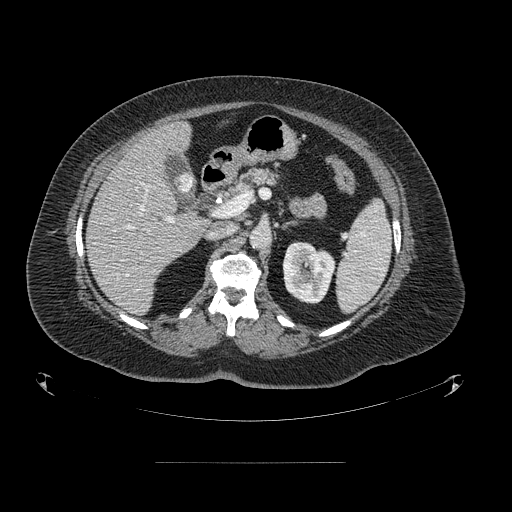
CT scan slice
Pancreas = 236,169,278,192.